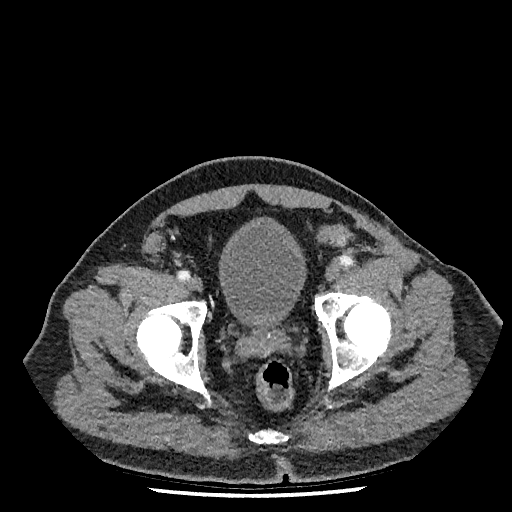 Computed tomography. Lower abdomen. Image size 512x512. Urinary bladder: 218,219,307,324.